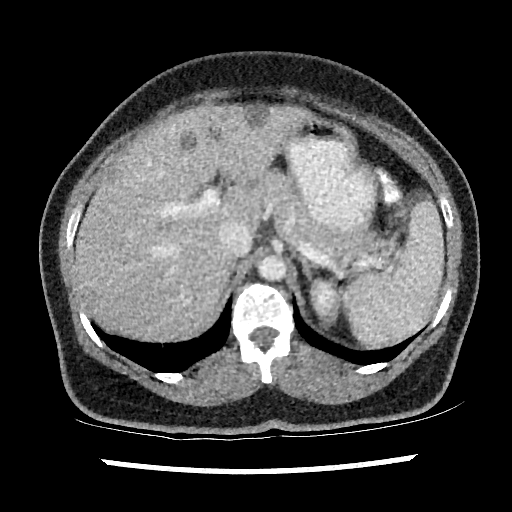

Image size 512x512, CT slice
Liver — (x1=74, y1=104, x2=304, y2=338).
Focal liver lesion — (x1=247, y1=179, x2=257, y2=188), (x1=244, y1=106, x2=268, y2=127), (x1=106, y1=171, x2=115, y2=183), (x1=181, y1=131, x2=197, y2=149), (x1=79, y1=290, x2=96, y2=311).
Kidney — (x1=316, y1=283, x2=334, y2=312).